Slice index 46 | Image width 240 mm
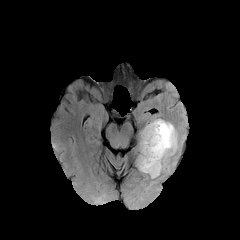
FLAIR MR image.
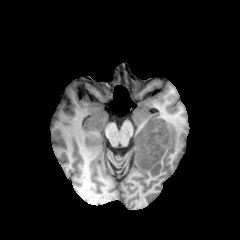
T1-weighted magnetic resonance.
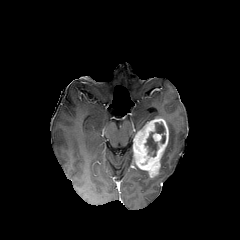
Post-contrast T1-weighted MR of the same slice.
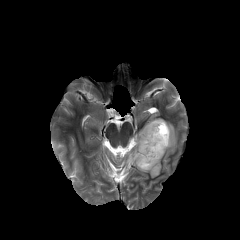
T2-weighted MRI.
<segmentation>
  <enhancing_tumor>(133, 118, 169, 178)</enhancing_tumor>
  <edema>(153, 121, 178, 178)</edema>
  <non-enhancing_tumor_core>(145, 122, 165, 156)</non-enhancing_tumor_core>
</segmentation>